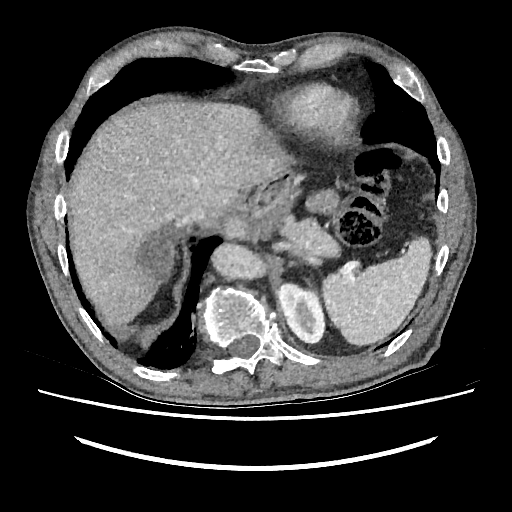
Abdomen, Computed tomography, Image size 512x512

hepatic lesion: 249:129:278:157, 125:220:177:291 | kidney: 279:284:324:342 | liver: 69:102:289:328